Image width 472 mm | Computed tomography 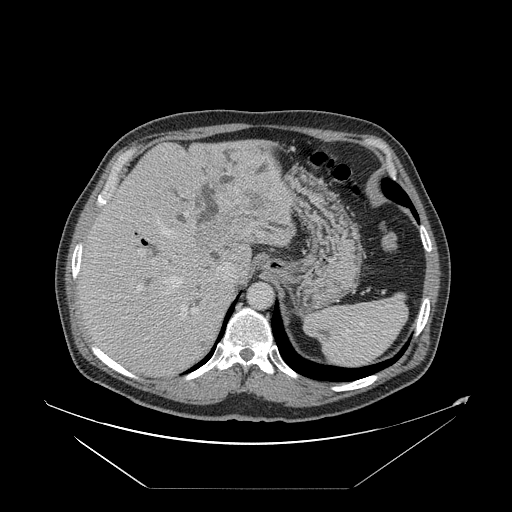

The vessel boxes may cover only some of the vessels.
The liver tumor appears at (left=193, top=190, right=263, bottom=243). 9 hepatic vessel regions are bounded by (left=163, top=276, right=183, bottom=293), (left=137, top=248, right=150, bottom=255), (left=214, top=262, right=236, bottom=280), (left=181, top=304, right=198, bottom=319), (left=158, top=225, right=174, bottom=237), (left=136, top=285, right=142, bottom=291), (left=227, top=165, right=232, bottom=174), (left=184, top=213, right=187, bottom=216), (left=193, top=210, right=199, bottom=213).